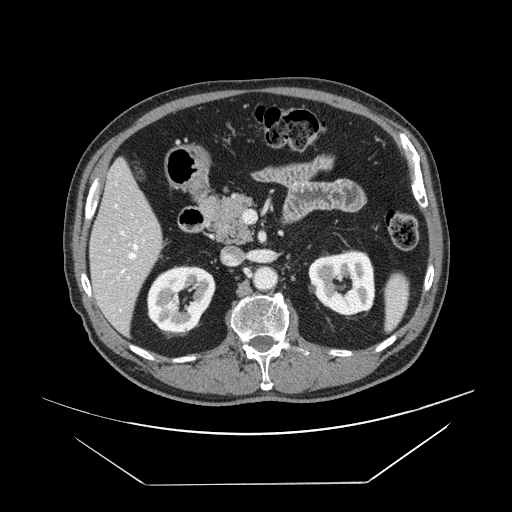 CT scan slice

The pancreas is bounded by <box>202,194,254,245</box>.